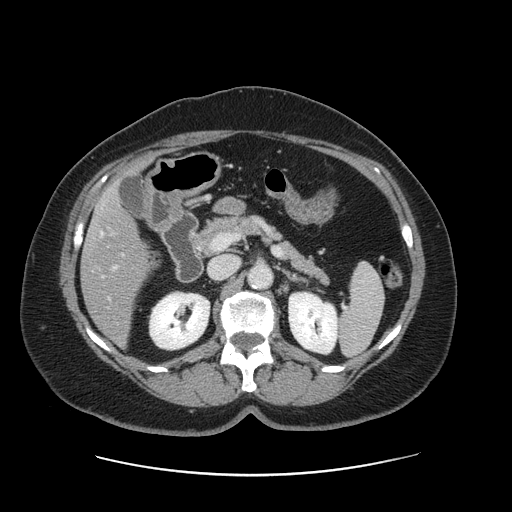 CT slice. Liver. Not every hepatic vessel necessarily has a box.
4 hepatic vessel regions are located at l=113, t=266, r=117, b=268; l=102, t=276, r=104, b=277; l=101, t=232, r=103, b=235; l=112, t=233, r=114, b=234.